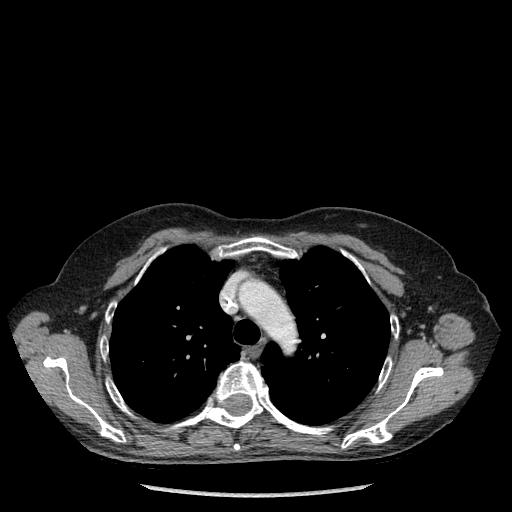 Chest | CT scan slice

Bone = [378, 357, 391, 390], [341, 367, 443, 448], [135, 261, 148, 284], [342, 250, 368, 281], [214, 237, 297, 257], [390, 315, 399, 338], [105, 302, 116, 322], [166, 361, 331, 435], [106, 378, 131, 414], [43, 355, 125, 442], [100, 336, 108, 359].
Lung = [261, 246, 390, 424], [109, 245, 259, 422].